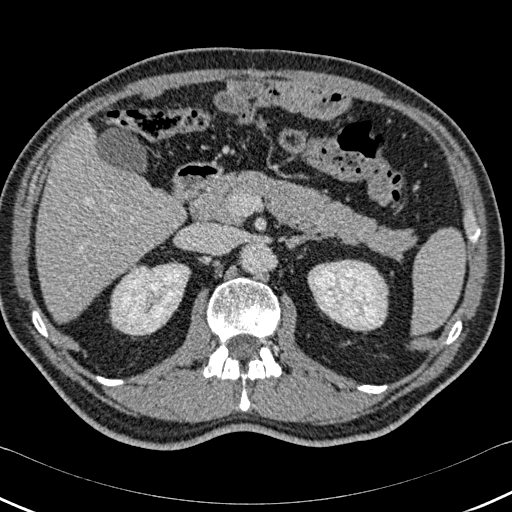

CT slice; 512x512
liver: bbox=[35, 125, 185, 322] | bone: bbox=[203, 278, 281, 410]; bbox=[447, 321, 461, 343]; bbox=[470, 229, 479, 240]; bbox=[33, 312, 47, 336]; bbox=[358, 385, 386, 393]; bbox=[97, 377, 122, 385] | kidney: bbox=[111, 264, 188, 334]; bbox=[308, 260, 387, 329]